Field of view 386x386 mm | CT slice

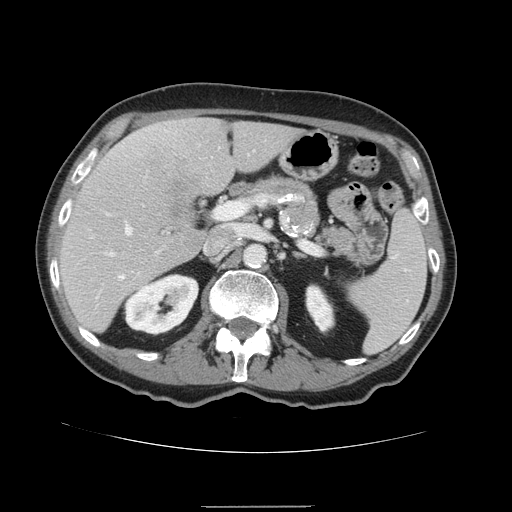

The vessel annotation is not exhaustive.
Segmented structures:
- hepatic vessel: 119 275 123 278, 212 239 225 248, 106 252 114 254, 204 243 210 252, 215 203 246 242, 126 225 131 233
- liver tumor: 165 170 199 217